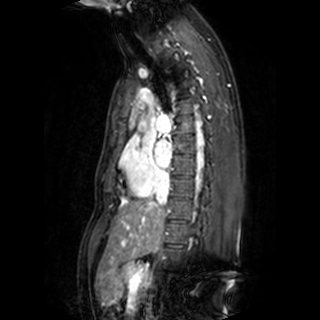

MR image

Left atrium: l=154, t=140, r=171, b=167.